Image size 512x512; Abdomen; CT 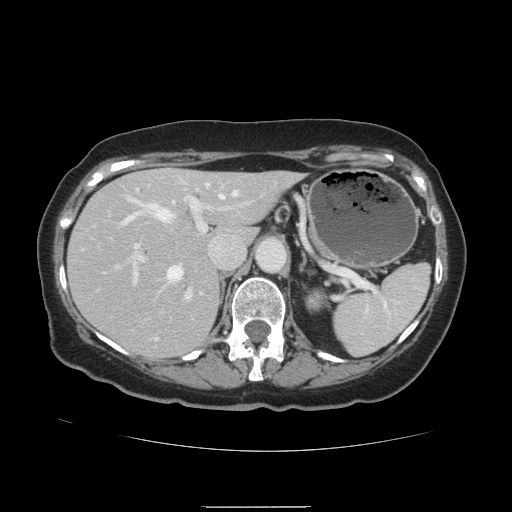

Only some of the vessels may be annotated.
Hepatic vessel — (166, 266, 181, 282), (124, 195, 131, 199), (136, 188, 137, 190), (129, 245, 142, 284), (204, 183, 208, 186), (232, 191, 237, 195), (236, 203, 244, 206), (218, 194, 223, 198), (126, 200, 172, 221), (184, 289, 190, 299), (225, 207, 227, 208), (184, 195, 200, 211), (115, 266, 118, 268), (197, 221, 205, 232).